Image width 240 mm, Brain
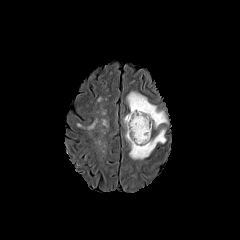
FLAIR MR image.
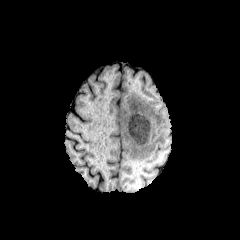
T1-weighted magnetic resonance of the same slice.
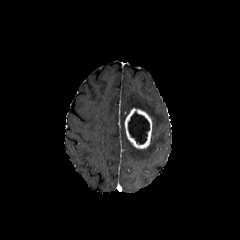
Post-contrast T1-weighted MR of the same slice.
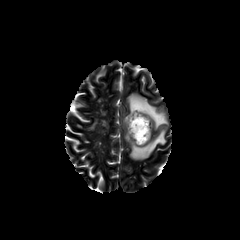
T2-weighted MR image.
Edema = box=[126, 93, 167, 160].
Enhancing tumor = box=[124, 107, 152, 150].
Non-enhancing tumor core = box=[128, 113, 149, 144].